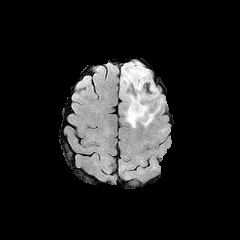
FLAIR MR.
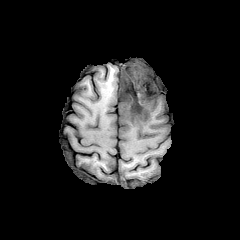
T1-weighted magnetic resonance of the same slice.
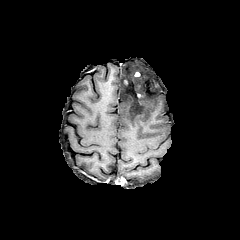
Post-contrast T1-weighted MR image.
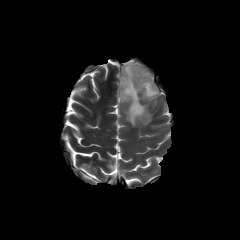
T2-weighted MR.
Brain
edema:
  - 120 61 159 127
non-enhancing_tumor_core:
  - 121 72 154 101